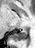 Hippocampus | MRI slice
<segmentation>
  <posterior_hippocampus>l=12, t=29, r=28, b=40</posterior_hippocampus>
</segmentation>